Slice 447/630, Field of view 330 mm wide, 0.70 mm slice spacing, Liver, CT image

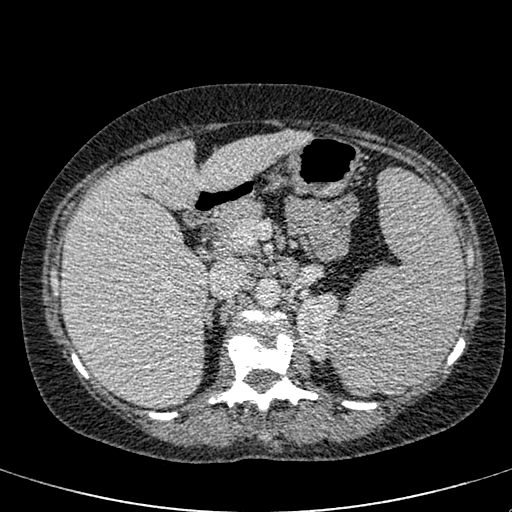

The liver is located at 62 132 313 407. The kidney is bounded by 297 293 338 360.